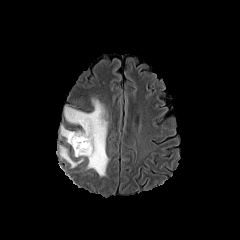
FLAIR magnetic resonance.
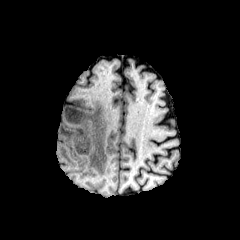
T1-weighted MR.
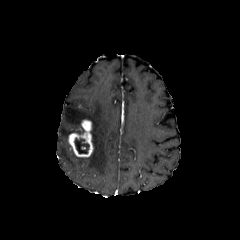
Same slice, post-contrast T1-weighted MRI.
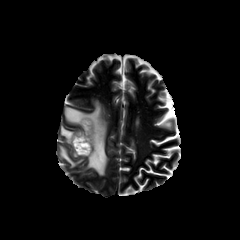
T2-weighted MRI.
Segmented structures:
- non-enhancing tumor core: box(74, 137, 89, 154)
- edema: box(60, 125, 74, 138); box(64, 99, 108, 177); box(59, 146, 76, 168)
- enhancing tumor: box(67, 119, 94, 157)